Field of view 240x240 mm. Slice 63/155.
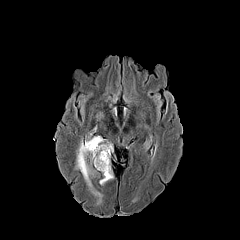
FLAIR magnetic resonance.
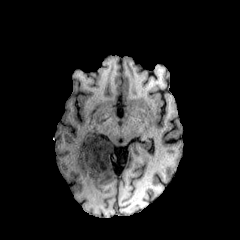
T1-weighted MR of the same slice.
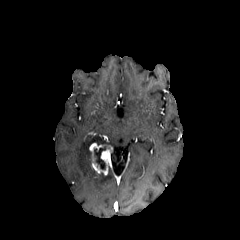
Same slice, post-contrast T1-weighted magnetic resonance.
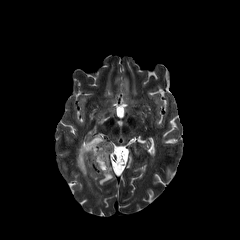
T2-weighted magnetic resonance.
Annotated regions:
* non-enhancing tumor core: (left=94, top=146, right=105, bottom=169)
* edema: (left=74, top=136, right=103, bottom=201), (left=99, top=172, right=113, bottom=185)
* enhancing tumor: (left=88, top=138, right=113, bottom=176)